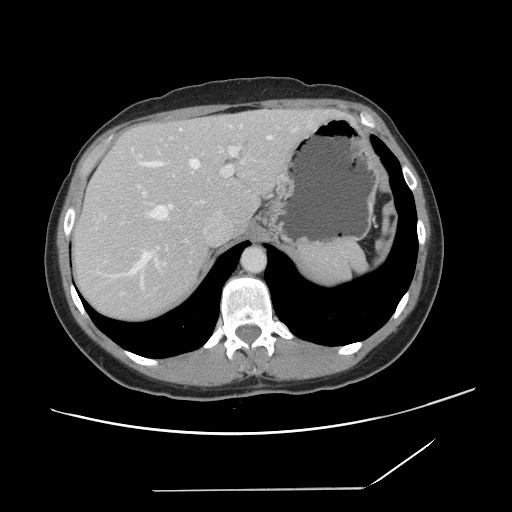 Computed tomography. Abdomen. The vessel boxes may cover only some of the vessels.
The most prominent 15 hepatic vessel regions (of 18) are located at (143,192,145,194), (149,205,171,219), (141,279,142,287), (103,215,105,217), (141,162,162,166), (221,166,232,176), (190,159,199,167), (229,146,239,155), (293,128,295,130), (155,258,164,267), (138,185,140,187), (112,250,151,275), (136,154,141,159), (267,135,271,138), (131,148,133,151).